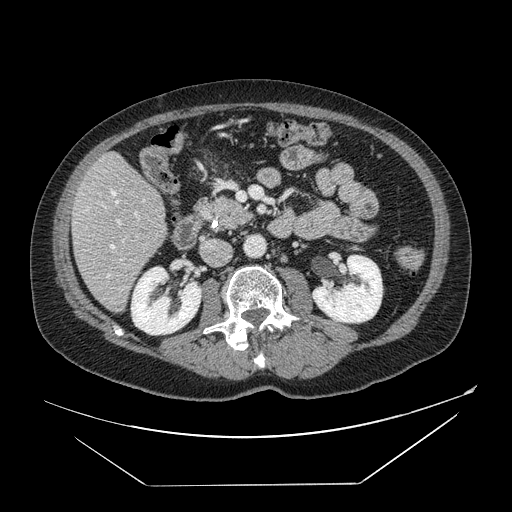 512x512, Computed tomography
Pancreas: bounding box 195, 198, 252, 230.